FLAIR MR image.
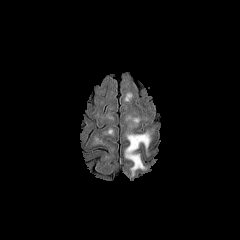
T1-weighted MRI.
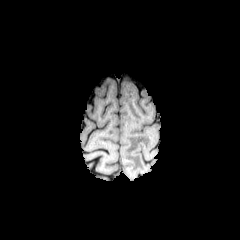
Post-contrast T1-weighted MR.
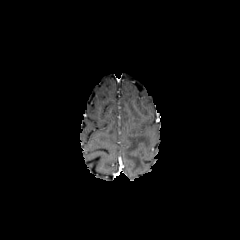
T2-weighted MR image.
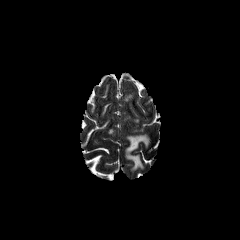
240x240 px. Head.
Edema at l=125, t=134, r=150, b=172.